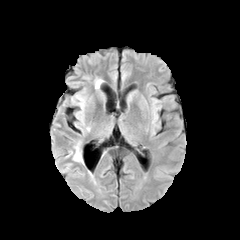
FLAIR MRI.
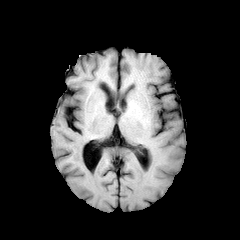
Same slice, T1-weighted MR.
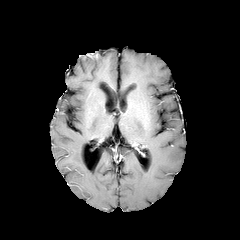
Post-contrast T1-weighted MR image.
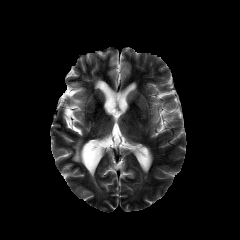
Same slice, T2-weighted magnetic resonance.
Image size 240x240
edema: (left=94, top=78, right=103, bottom=89), (left=71, top=91, right=86, bottom=125), (left=70, top=140, right=82, bottom=162)